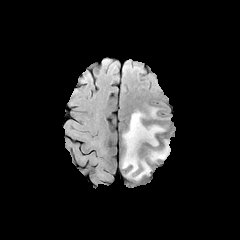
FLAIR magnetic resonance.
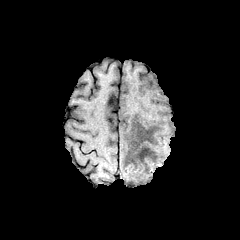
Same slice, T1-weighted magnetic resonance.
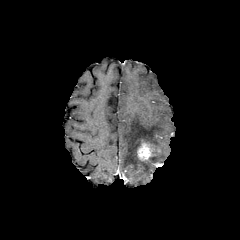
Post-contrast T1-weighted magnetic resonance.
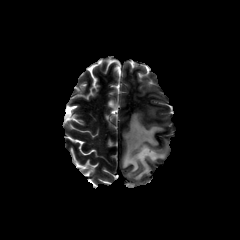
T2-weighted magnetic resonance of the same slice.
Brain
{
  "edema": [
    "123,113,163,179",
    "148,142,169,161"
  ],
  "enhancing_tumor": [
    "137,143,152,160"
  ],
  "non-enhancing_tumor_core": [
    "137,138,155,157"
  ]
}